FLAIR MR.
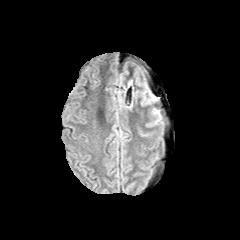
T1-weighted magnetic resonance.
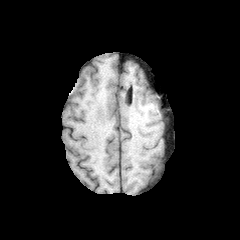
Post-contrast T1-weighted magnetic resonance.
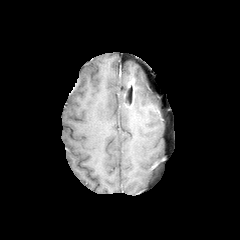
T2-weighted MRI.
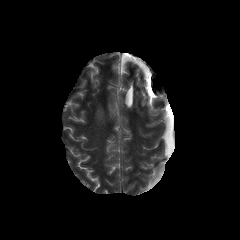
Image size 240x240 | Brain
The edema lies within rect(140, 83, 152, 105).